CT

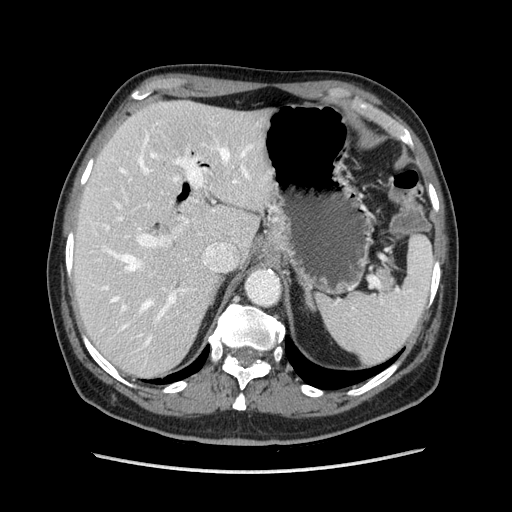

pancreas: bbox=[378, 268, 394, 288]